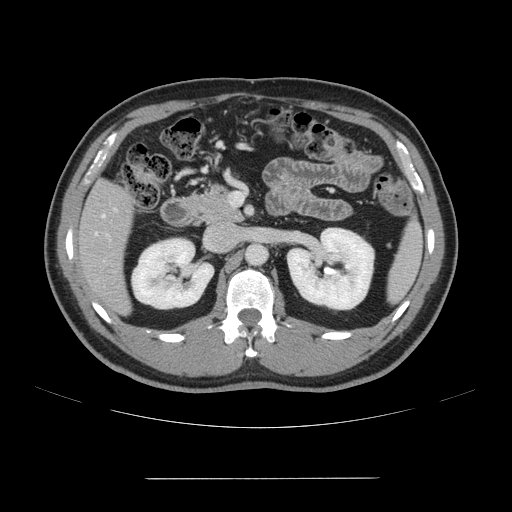

512x512 px, Liver, Computed tomography
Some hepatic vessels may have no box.
Segmented structures:
- hepatic vessel: bbox=[105, 234, 108, 236]; bbox=[102, 215, 104, 217]; bbox=[114, 209, 116, 210]; bbox=[95, 231, 98, 235]